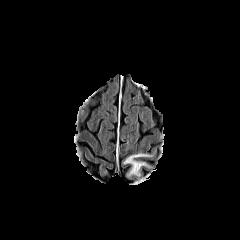
FLAIR MR image.
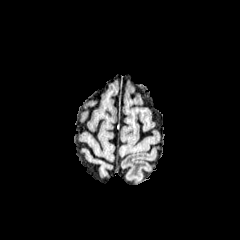
T1-weighted MR.
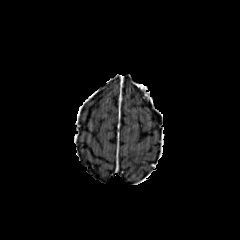
Post-contrast T1-weighted MR.
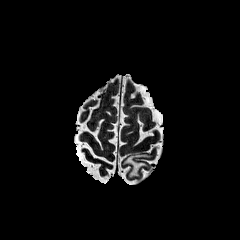
T2-weighted MRI.
Brain
The edema is located at 123:153:151:177.